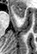

37x54 px, Magnetic resonance

Anterior hippocampus = (12, 5, 24, 17).